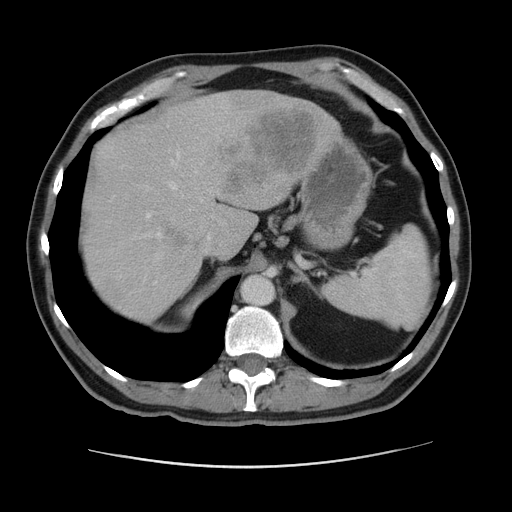

Abdomen | 512x512 px | CT image

Liver — (80,90,332,322).
Hepatic lesion — (167,229,189,247), (218,109,320,195).